Image width 396 mm; CT scan slice

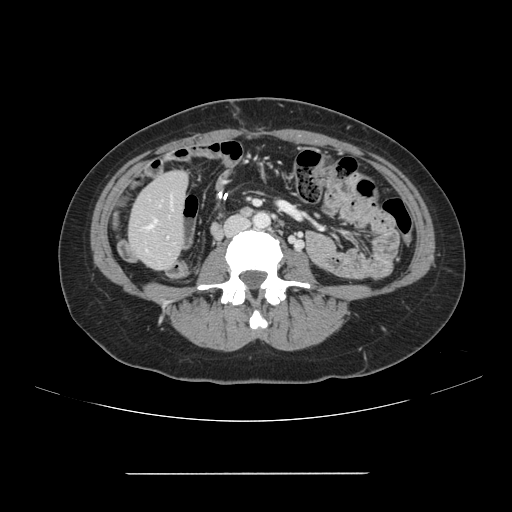

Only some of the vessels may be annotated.
Hepatic vessel = <box>147,220,156,229</box>.